Brain | Slice index 112
FLAIR MRI.
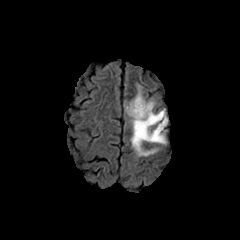
T1-weighted magnetic resonance.
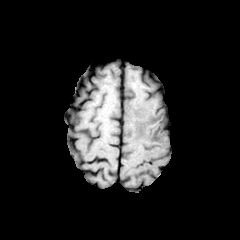
Post-contrast T1-weighted MR.
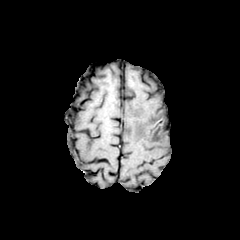
T2-weighted MR.
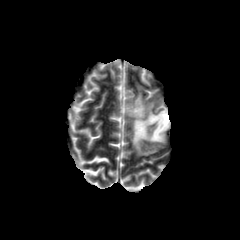
non-enhancing_tumor_core:
  - box=[146, 128, 160, 139]
  - box=[142, 114, 167, 131]
edema:
  - box=[126, 88, 167, 156]
  - box=[144, 120, 159, 135]